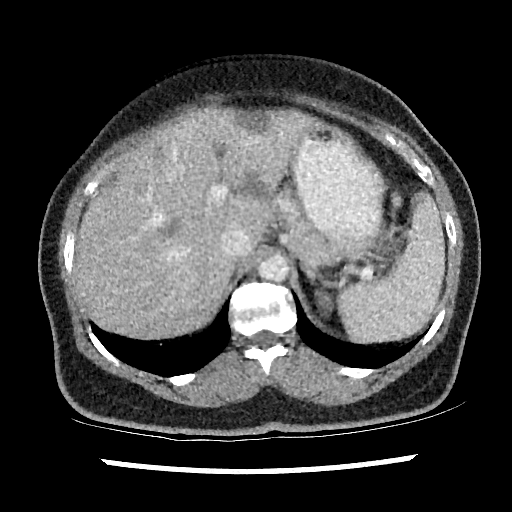

CT scan slice.
* liver: x1=72 y1=110 x2=320 y2=338
* liver lesion: x1=241 y1=171 x2=271 y2=200, x1=154 y1=147 x2=162 y2=157, x1=158 y1=218 x2=177 y2=235, x1=237 y1=111 x2=268 y2=131